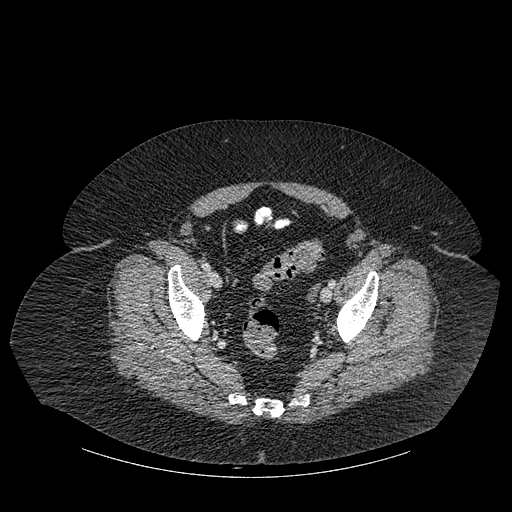 512x512, CT image

{
  "bone": [
    "bbox(229, 394, 246, 404)",
    "bbox(289, 394, 309, 406)",
    "bbox(253, 398, 284, 416)",
    "bbox(337, 271, 378, 342)",
    "bbox(168, 265, 204, 340)"
  ]
}